CT image; 512x512; Liver 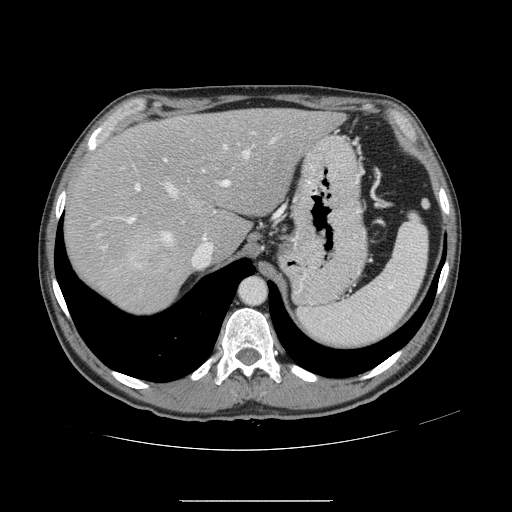
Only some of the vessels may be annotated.
12 hepatic vessel regions are located at [100,247,104,250], [126,216,134,222], [272,138,276,142], [135,184,139,189], [199,234,211,248], [224,145,226,148], [164,159,166,161], [165,183,176,196], [243,150,249,157], [156,232,172,245], [220,180,228,186], [252,132,253,133]. The liver tumor is located at [140,256,159,271].